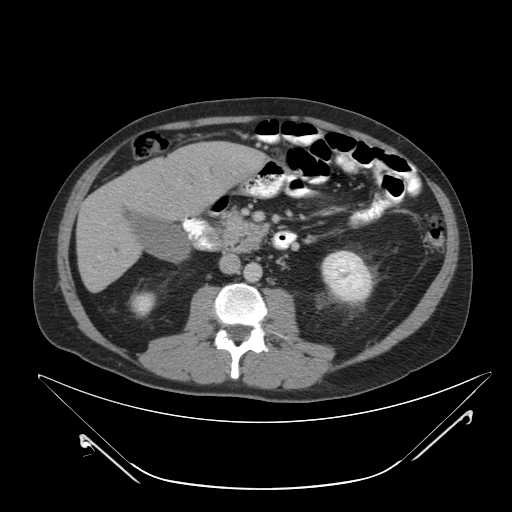 512x512. CT scan slice.

The pancreas appears at 219:211:269:253.